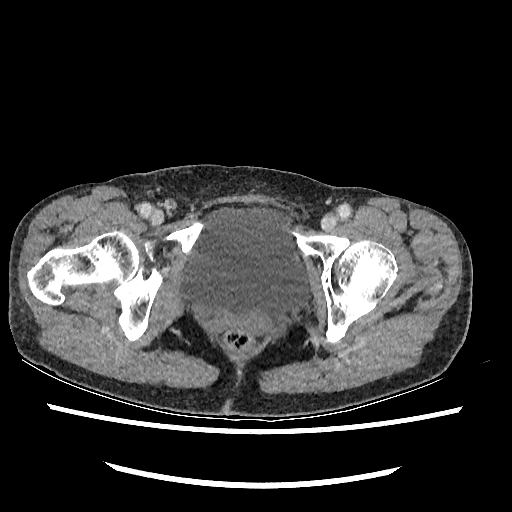 Lower abdomen | CT slice
Urinary bladder — <bbox>178, 206, 311, 329</bbox>.